CT image. Thorax. 512x512 px. 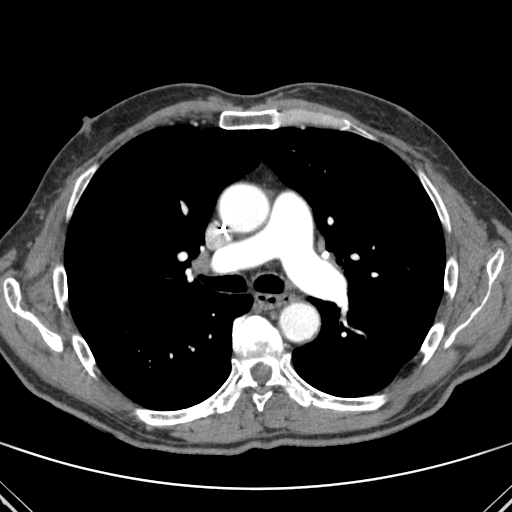

13 bone regions are bounded by 444,258,457,297; 67,166,94,217; 135,315,385,425; 72,335,94,376; 3,278,62,351; 444,296,487,347; 421,323,444,364; 486,250,503,285; 219,109,284,129; 53,265,67,310; 252,391,271,411; 419,172,450,230; 323,116,350,129. The lung is at 64,124,445,410.